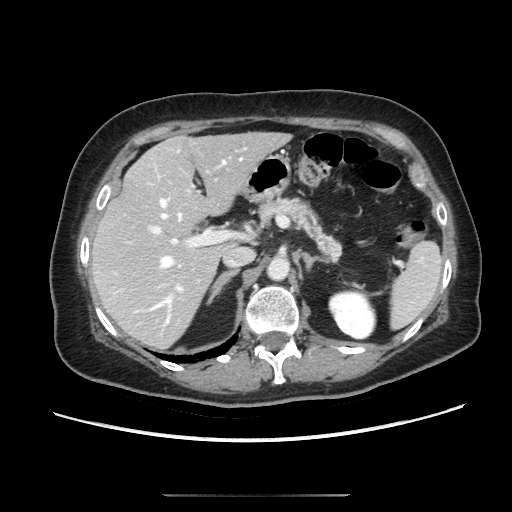 CT image; Abdomen
{
  "pancreas": [
    "<bbox>261, 199, 340, 258</bbox>"
  ]
}